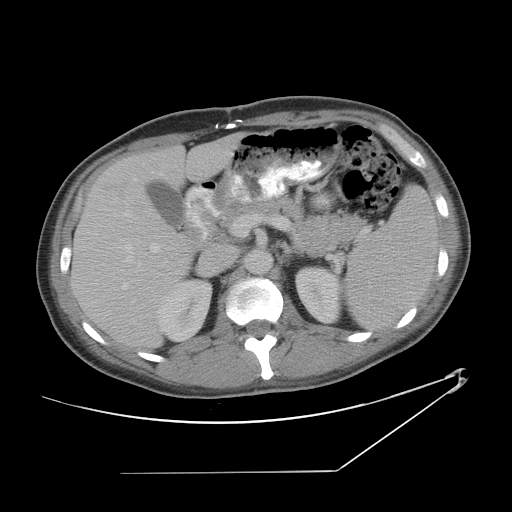

CT slice; Liver
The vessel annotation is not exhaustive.
<segmentation>
  <liver_tumor>{"x1": 132, "y1": 203, "x2": 148, "y2": 214}</liver_tumor>
  <hepatic_vessel>{"x1": 124, "y1": 211, "x2": 131, "y2": 216}, {"x1": 151, "y1": 170, "x2": 154, "y2": 172}, {"x1": 123, "y1": 283, "x2": 127, "y2": 289}, {"x1": 139, "y1": 262, "x2": 141, "y2": 264}, {"x1": 121, "y1": 240, "x2": 132, "y2": 262}, {"x1": 151, "y1": 244, "x2": 158, "y2": 252}</hepatic_vessel>
</segmentation>